Head | Slice 84/155 | 240x240 px
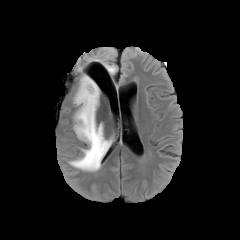
FLAIR MRI.
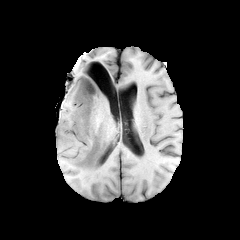
T1-weighted MR.
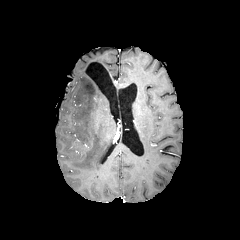
Same slice, post-contrast T1-weighted magnetic resonance.
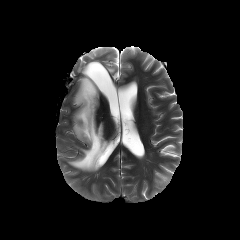
Same slice, T2-weighted MR.
* edema: [x1=68, y1=74, x2=112, y2=171], [x1=102, y1=61, x2=116, y2=74]